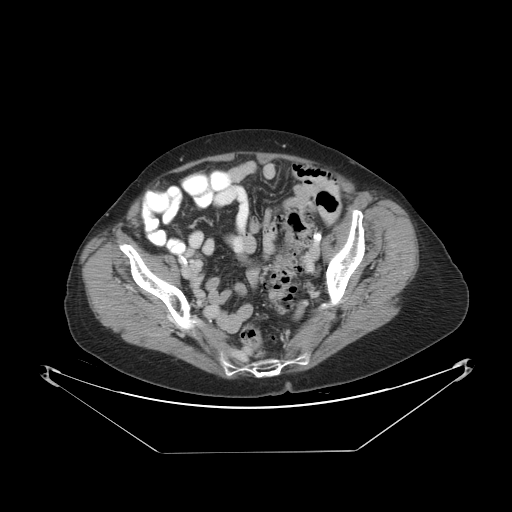
Image size 512x512. Computed tomography. Colon tumor at (283, 224, 292, 243).